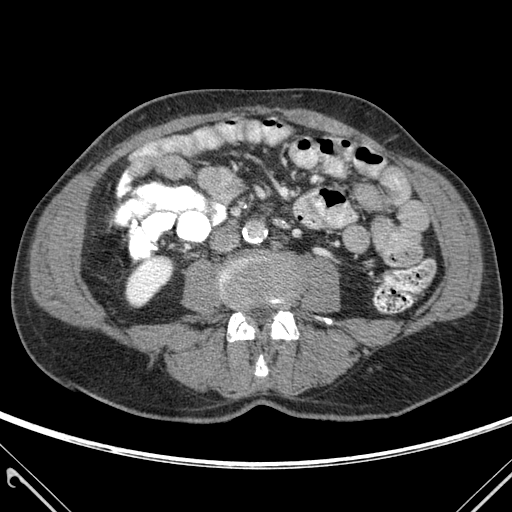

Abdomen | CT slice | Image size 512x512
{
  "kidney": [
    "bbox(127, 258, 171, 304)"
  ],
  "bone": [
    "bbox(255, 355, 267, 375)",
    "bbox(228, 312, 254, 341)",
    "bbox(220, 259, 298, 339)"
  ]
}